CT slice. Slice 10/45. Abdomen. 512x512.
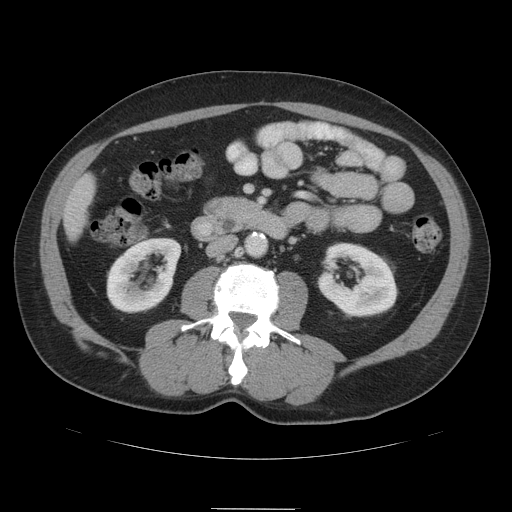

Annotated regions:
* pancreas: l=203, t=196, r=264, b=234